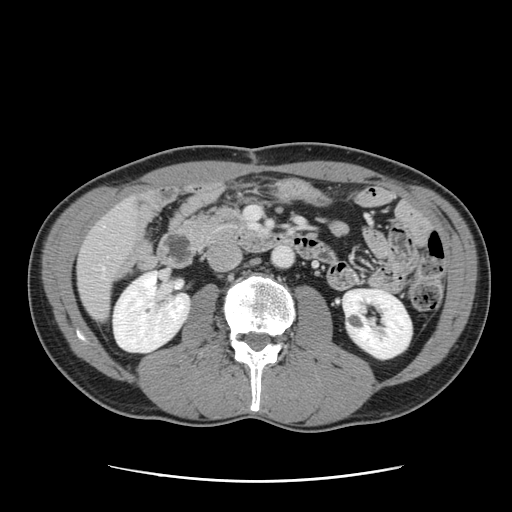
CT
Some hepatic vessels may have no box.
Hepatic vessel = rect(102, 268, 104, 275).